CT image, 512x512 px

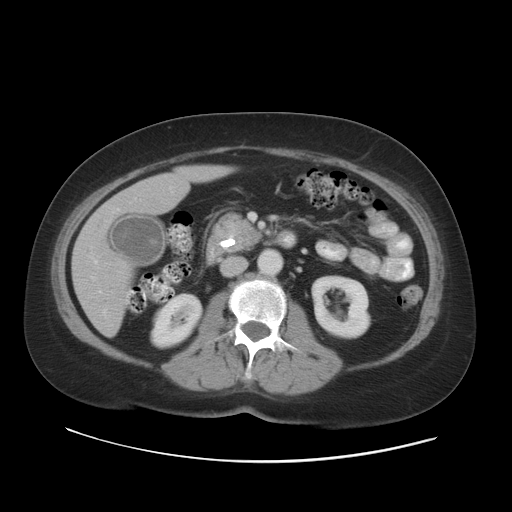
Annotated regions:
- pancreatic tumor: x1=230, y1=222, x2=257, y2=238
- pancreas: x1=212, y1=216, x2=262, y2=253